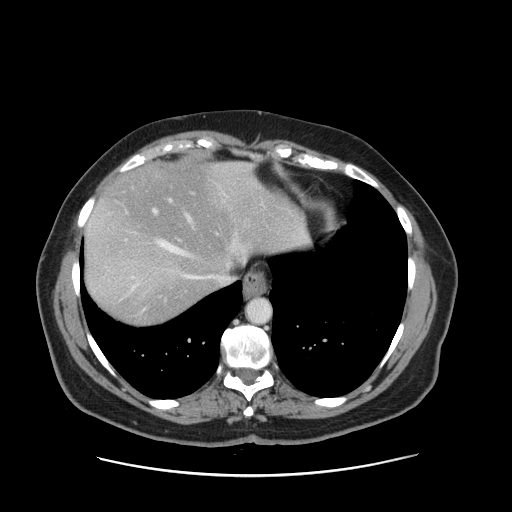 CT; Liver
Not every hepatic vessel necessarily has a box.
Findings:
- hepatic vessel: l=169, t=198, r=171, b=201; l=248, t=165, r=249, b=167; l=192, t=276, r=195, b=277; l=153, t=209, r=157, b=212; l=233, t=233, r=236, b=247